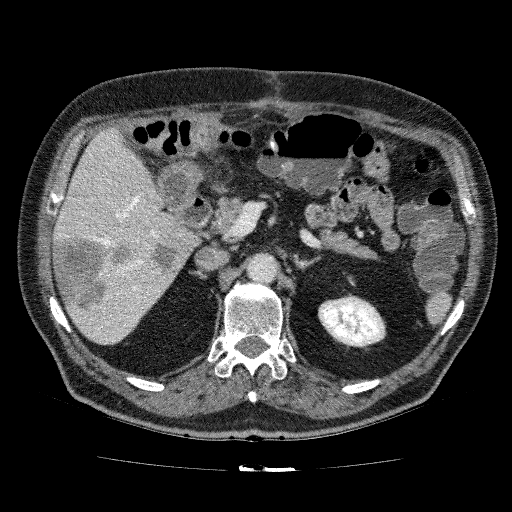
Computed tomography.

<segmentation>
  <liver>box=[52, 126, 200, 345]</liver>
  <liver_lesion>box=[51, 232, 134, 311]; box=[149, 239, 179, 275]</liver_lesion>
  <kidney>box=[318, 296, 384, 346]</kidney>
</segmentation>